CT image | Slice index 450 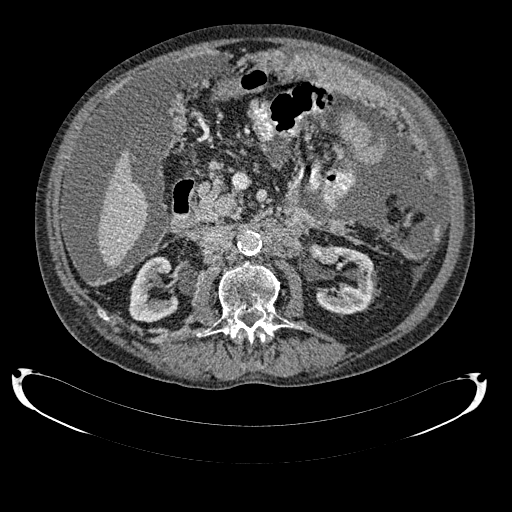 The liver is bounded by left=98, top=150, right=147, bottom=268. 2 kidney regions appear at left=315, top=247, right=373, bottom=313; left=129, top=257, right=177, bottom=321.